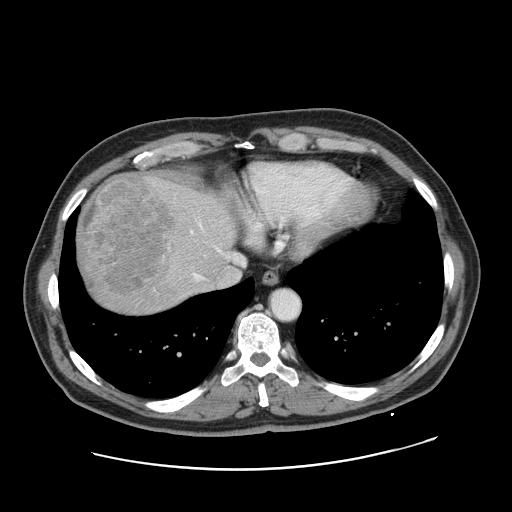

CT. 512x512 px. Abdomen.
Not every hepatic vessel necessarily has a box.
{"hepatic_vessel": ["(x1=226, y1=252, x2=241, y2=261)", "(x1=199, y1=220, x2=201, y2=227)", "(x1=190, y1=230, x2=193, y2=233)"], "liver_tumor": ["(x1=79, y1=176, x2=169, y2=291)"]}